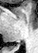 Medial temporal lobe. MR image.
The posterior hippocampus is at 11:46:16:47.